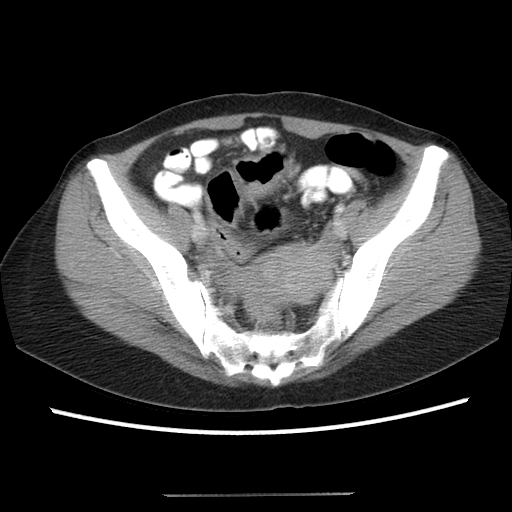 CT image

{
  "colon_tumor": [
    "(left=245, top=155, right=263, bottom=162)",
    "(left=243, top=169, right=287, bottom=195)"
  ]
}